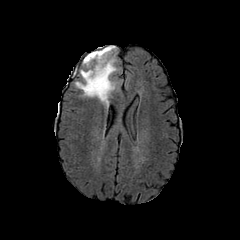
FLAIR magnetic resonance.
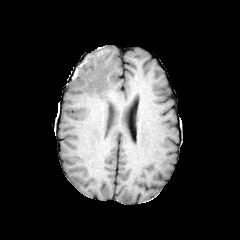
Same slice, T1-weighted magnetic resonance.
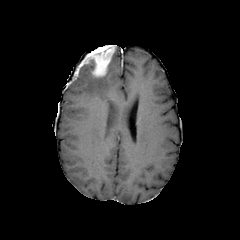
Same slice, post-contrast T1-weighted magnetic resonance.
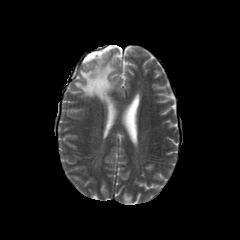
T2-weighted MRI.
Image size 240x240 | Brain
Findings:
• non-enhancing tumor core: [81,60,95,76]
• edema: [72,52,117,108]
• enhancing tumor: [81,45,115,77]